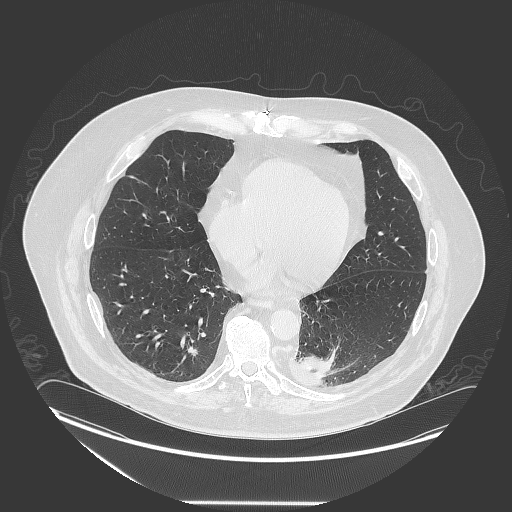
CT scan slice; Image size 512x512

lung_tumor:
  - 289, 338, 347, 386